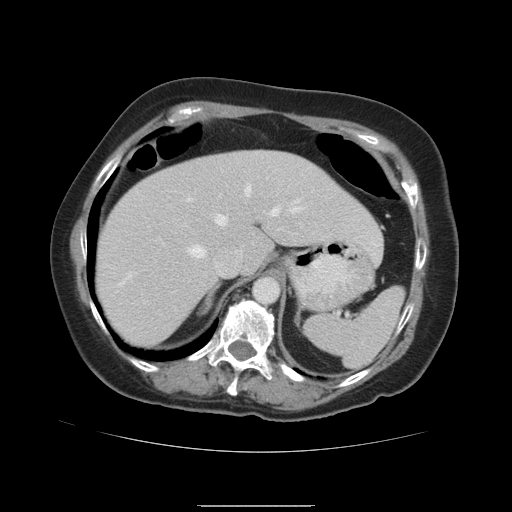

Computed tomography. Liver. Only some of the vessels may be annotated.
hepatic vessel: [x1=271, y1=208, x2=279, y2=215], [x1=187, y1=199, x2=191, y2=200], [x1=119, y1=273, x2=132, y2=286], [x1=216, y1=214, x2=227, y2=225], [x1=291, y1=207, x2=302, y2=212], [x1=189, y1=246, x2=206, y2=257], [x1=280, y1=228, x2=282, y2=229], [x1=246, y1=186, x2=251, y2=195]